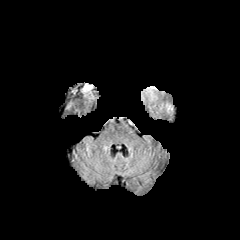
FLAIR MR image.
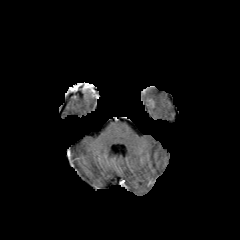
T1-weighted MR of the same slice.
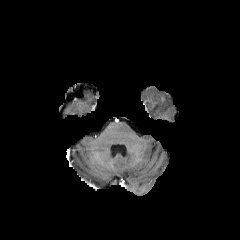
Post-contrast T1-weighted MR image of the same slice.
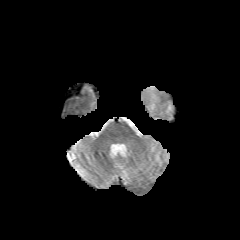
T2-weighted MRI of the same slice.
240x240; Brain
Edema — (148,86,157,101).